Head
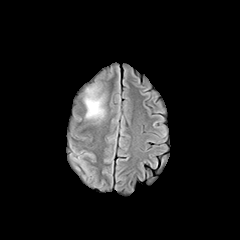
FLAIR magnetic resonance.
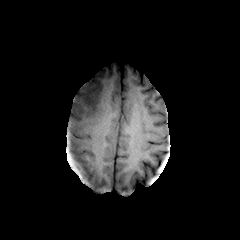
T1-weighted MR image.
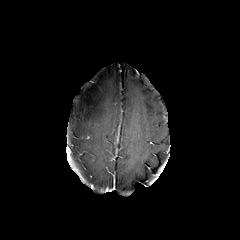
Post-contrast T1-weighted MR image.
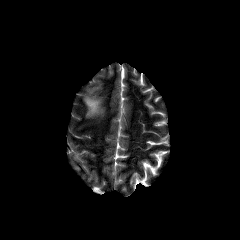
T2-weighted MRI.
The edema lies within <bbox>84, 86, 105, 121</bbox>.